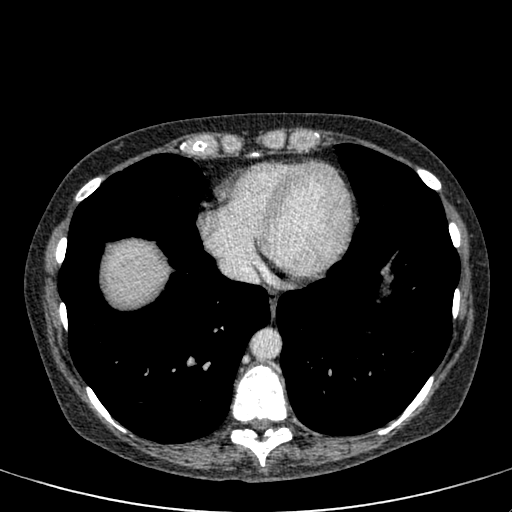

CT.
Liver = region(104, 241, 166, 304).